Image width 500 mm; Slice 278 of 299; CT image; Brain

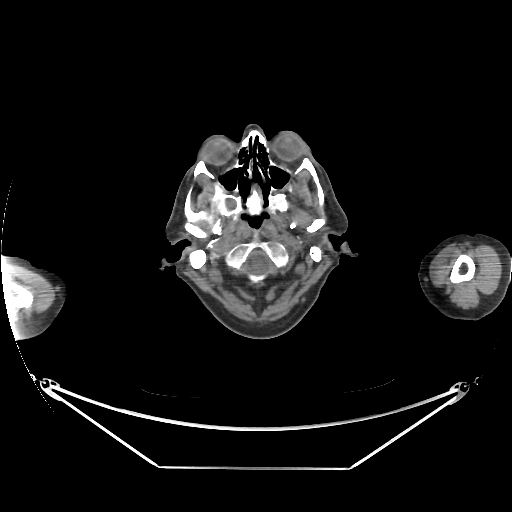
The brain is at x1=241, y1=249, x2=274, y2=276.